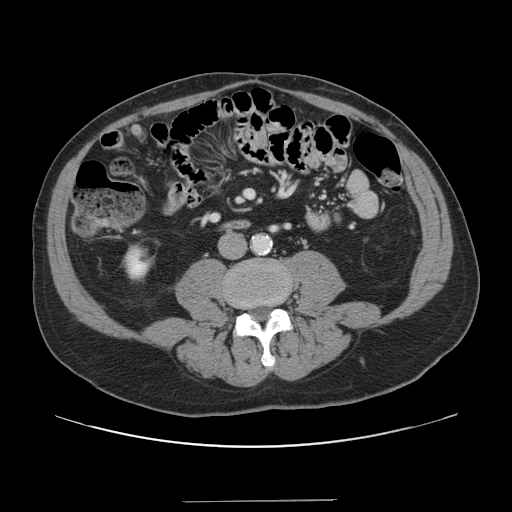

Computed tomography

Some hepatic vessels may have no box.
The hepatic vessel is bounded by [247,193,252,196].